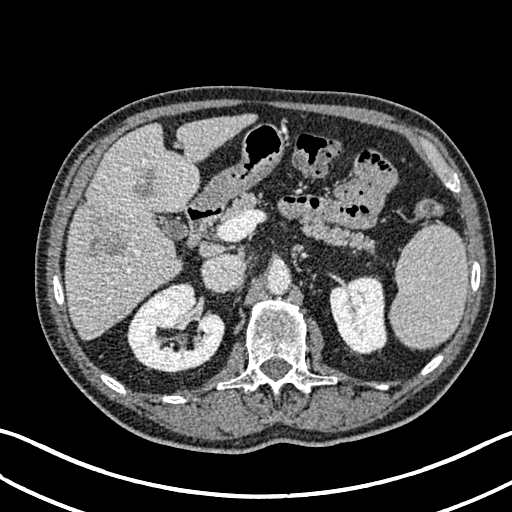 CT slice
<segmentation>
  <liver_lesion>132, 169, 156, 196; 88, 215, 130, 256</liver_lesion>
  <liver>66, 114, 254, 338</liver>
  <kidney>128, 284, 223, 371; 330, 278, 385, 352</kidney>
</segmentation>